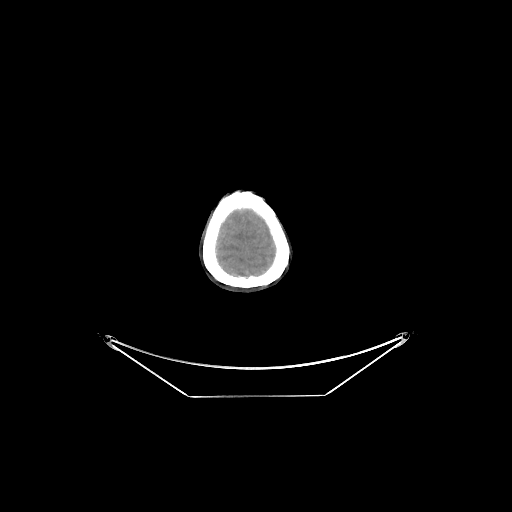

Brain | CT image | 512x512 px

Brain — 217:210:274:276.